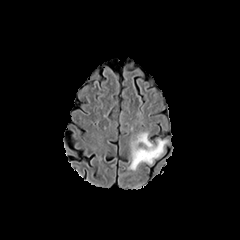
FLAIR MR.
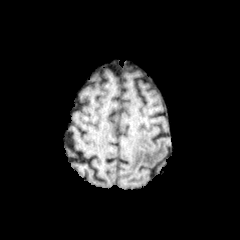
Same slice, T1-weighted MR.
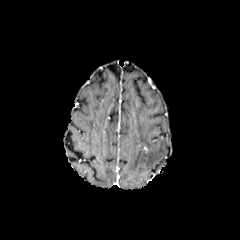
Post-contrast T1-weighted MRI.
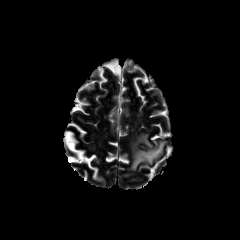
Same slice, T2-weighted MR image.
Annotated regions:
- edema: bbox=[128, 133, 167, 171]